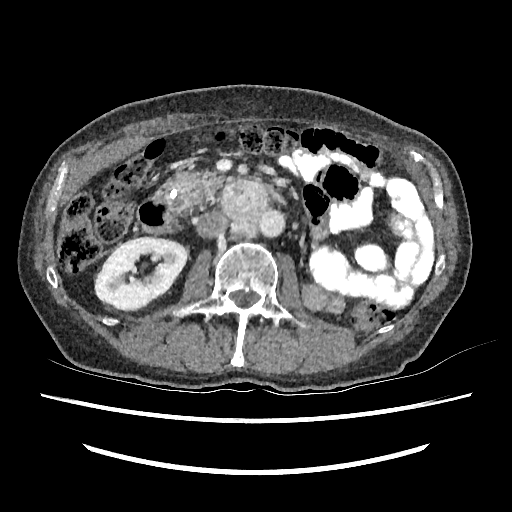 Abdomen | 512x512 | CT scan slice
Kidney: rect(95, 237, 186, 309).